Pelvis; CT

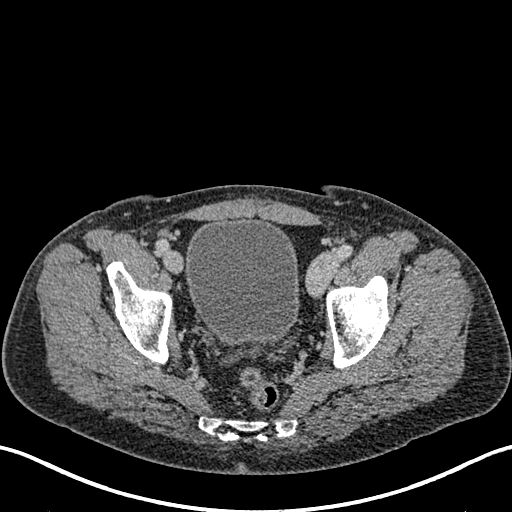

Urinary bladder: bounding box 185 216 299 345.